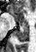
Medial temporal lobe; MR
Posterior hippocampus — box=[14, 23, 27, 41].
Anterior hippocampus — box=[9, 10, 12, 12]; box=[13, 15, 17, 20]; box=[23, 18, 27, 22].